Slice index 115; Image width 385 mm; CT scan slice
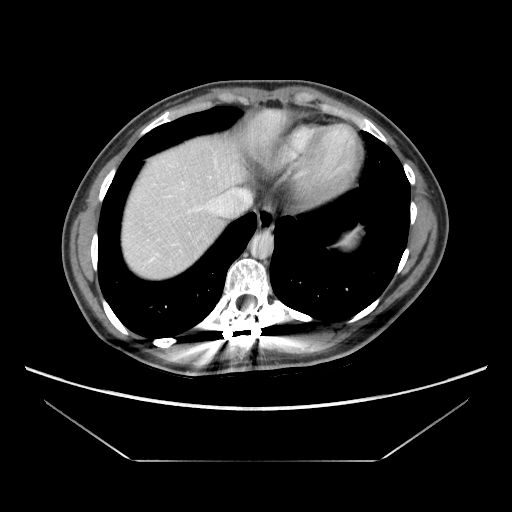

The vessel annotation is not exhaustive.
hepatic_vessel:
  - 214, 160, 219, 177
  - 187, 189, 250, 215
  - 182, 187, 184, 188